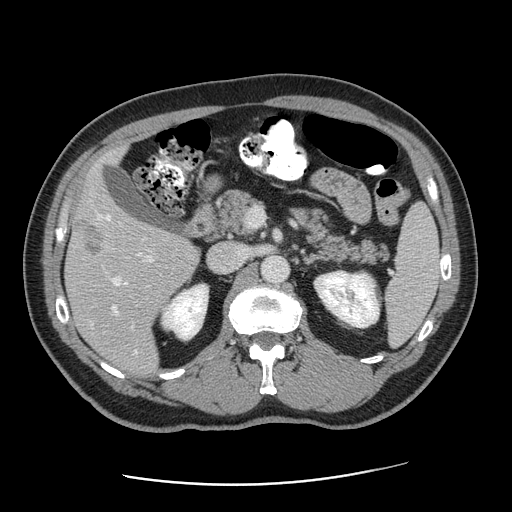

Liver; CT scan slice
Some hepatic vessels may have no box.
Hepatic vessel at (left=143, top=256, right=152, bottom=260), (left=113, top=277, right=121, bottom=283), (left=125, top=282, right=127, bottom=283), (left=139, top=253, right=142, bottom=255), (left=113, top=306, right=118, bottom=315), (left=97, top=213, right=110, bottom=219), (left=135, top=350, right=136, bottom=352).
Liver tumor at (left=72, top=215, right=108, bottom=258).